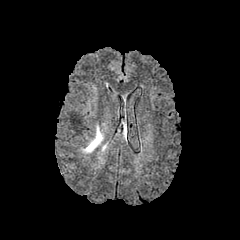
FLAIR magnetic resonance.
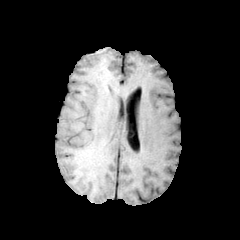
T1-weighted MR.
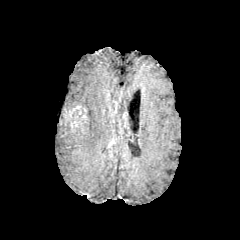
Post-contrast T1-weighted MR image.
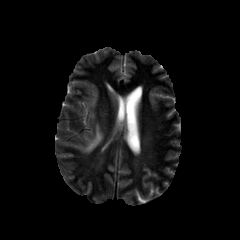
T2-weighted MRI of the same slice.
Brain
Edema = bbox=[81, 122, 104, 153].
Non-enhancing tumor core = bbox=[62, 107, 86, 125].